CT scan slice; Slice 49 of 99

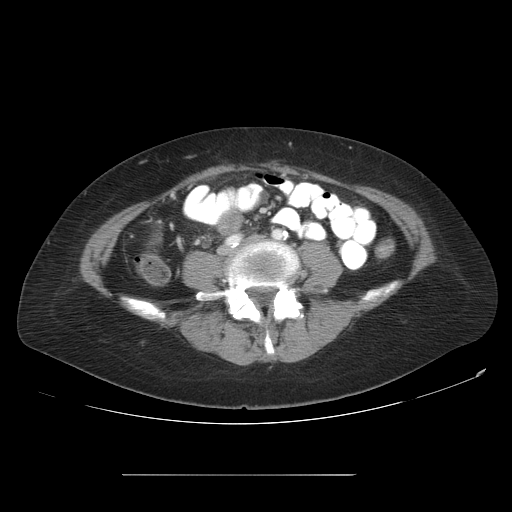 The colon tumor lies within x1=219 y1=210 x2=241 y2=234.